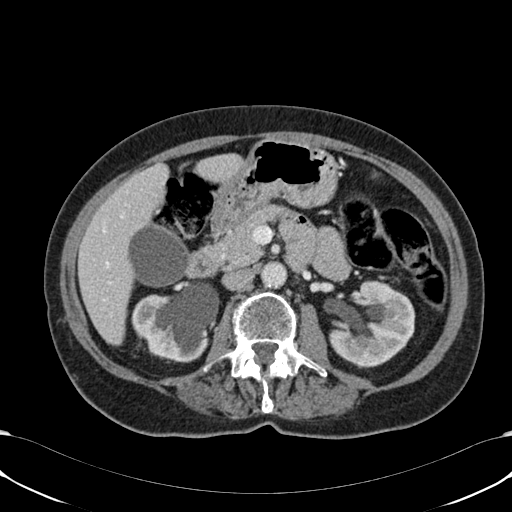
Computed tomography; Image size 512x512

Liver: rect(196, 155, 244, 181); rect(79, 162, 168, 345).
Kidney: rect(330, 282, 414, 366); rect(132, 288, 219, 361).